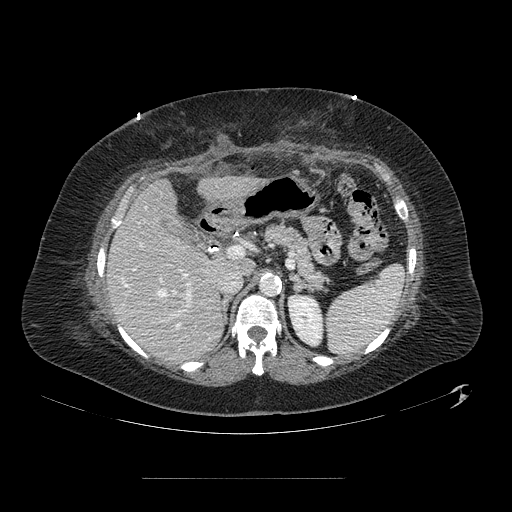
CT scan slice
The pancreas is bounded by (x1=263, y1=224, x2=327, y2=291).